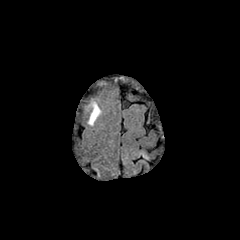
FLAIR MR.
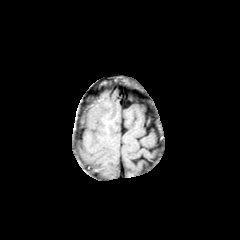
Same slice, T1-weighted MRI.
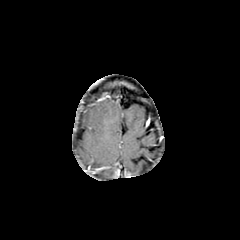
Same slice, post-contrast T1-weighted magnetic resonance.
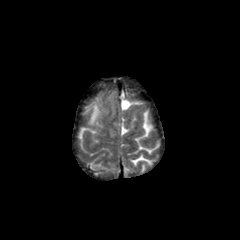
T2-weighted MR of the same slice.
Head
The edema lies within (89,103,100,124).